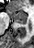
Hippocampus | MRI slice
anterior hippocampus: <box>7,10,26,19</box> | posterior hippocampus: <box>14,20,26,23</box>